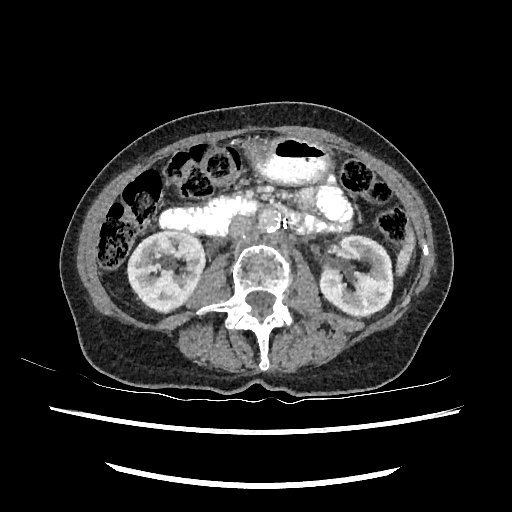

Abdomen; CT scan slice; 512x512 px
kidney:
  - 320,236,392,315
  - 128,228,204,310